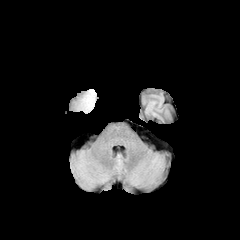
FLAIR magnetic resonance.
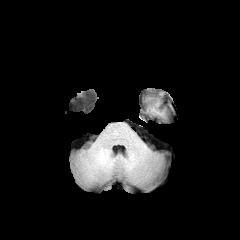
T1-weighted MRI of the same slice.
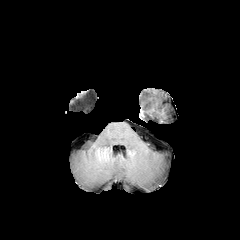
Post-contrast T1-weighted MR of the same slice.
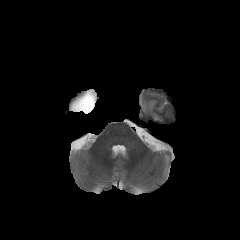
T2-weighted MR image of the same slice.
240x240 px. Head.
The non-enhancing tumor core is bounded by (left=72, top=90, right=95, bottom=111).